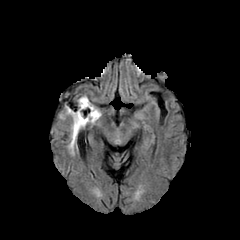
FLAIR MRI.
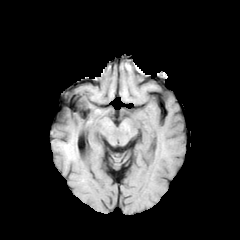
T1-weighted MR.
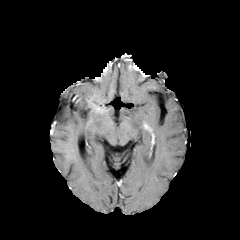
Post-contrast T1-weighted MR image.
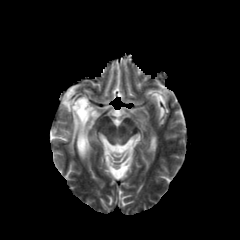
T2-weighted MRI.
Brain
non-enhancing_tumor_core:
  - 77, 110, 87, 123
  - 72, 96, 96, 115
edema:
  - 60, 104, 101, 153